Head; Image size 240x240
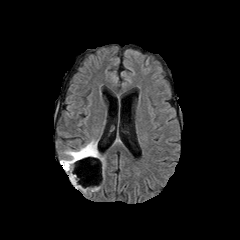
FLAIR MR image.
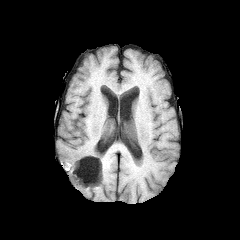
T1-weighted MR.
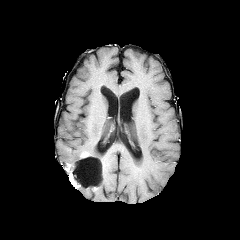
Post-contrast T1-weighted MRI.
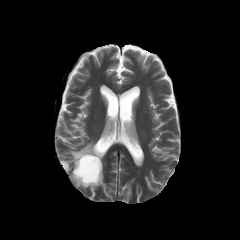
T2-weighted MR.
Edema — bbox=[60, 139, 97, 171].
Non-enhancing tumor core — bbox=[78, 144, 98, 159].